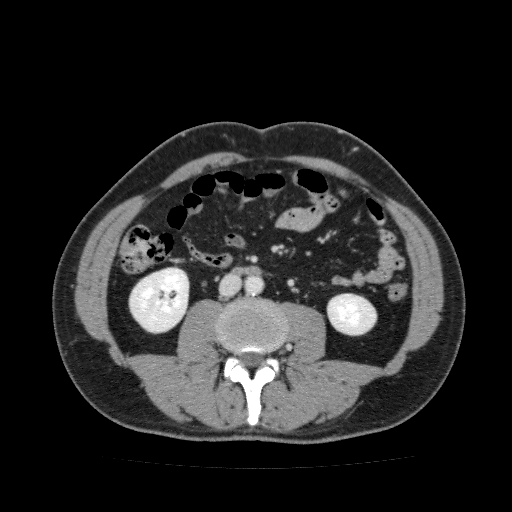
Computed tomography
{"kidney": ["left=129, top=268, right=188, bottom=332", "left=327, top=294, right=376, bottom=334"]}